Computed tomography 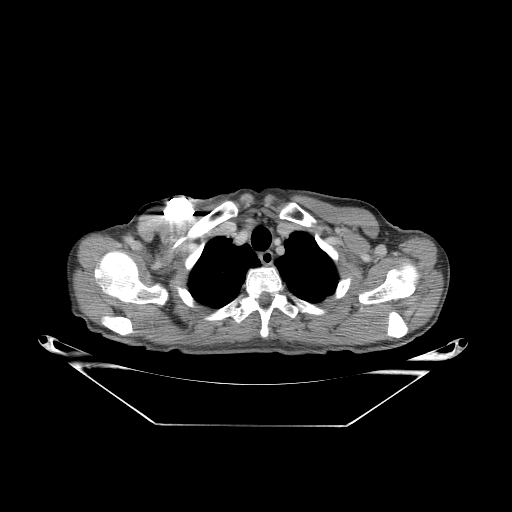

• bone: bbox(336, 278, 350, 297); bbox(280, 203, 337, 259); bbox(177, 287, 192, 305); bbox(233, 268, 297, 336); bbox(388, 312, 407, 337); bbox(303, 303, 323, 314); bbox(102, 316, 132, 334); bbox(206, 308, 228, 320); bbox(164, 197, 236, 268); bbox(95, 251, 167, 304); bbox(359, 264, 418, 304)
• lung: bbox(187, 236, 259, 308); bbox(275, 231, 338, 302)